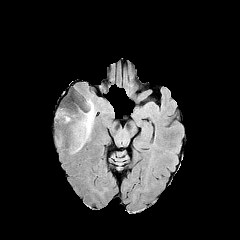
FLAIR MRI.
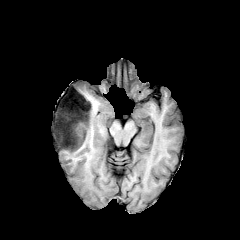
T1-weighted magnetic resonance.
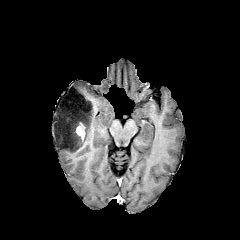
Post-contrast T1-weighted MRI.
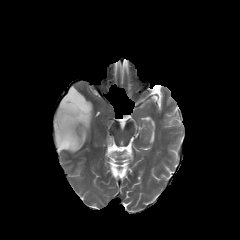
T2-weighted MR.
enhancing tumor: x1=76 y1=122 x2=85 y2=141 | non-enhancing tumor core: x1=56 y1=94 x2=91 y2=151 | edema: x1=84 y1=102 x2=97 y2=143